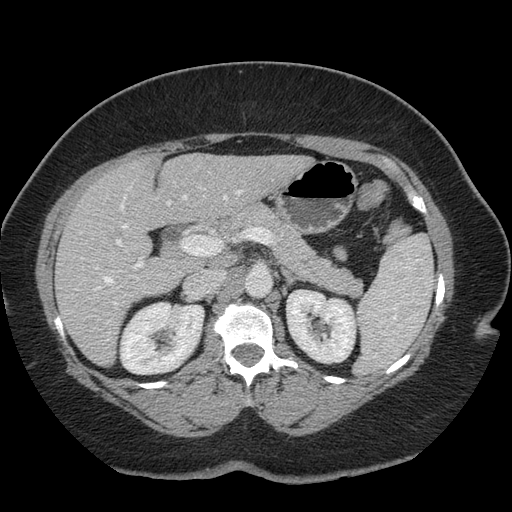 Abdomen, Image size 512x512, CT scan slice
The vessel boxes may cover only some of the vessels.
<segmentation>
  <hepatic_vessel>236,191,242,194; 121,197,125,210; 135,258,142,268; 134,277,138,279; 104,277,112,283; 183,196,186,199; 168,201,170,205; 125,250,127,251; 224,196,227,199; 95,267,98,270; 123,224,128,228; 114,302,117,305; 199,187,205,190; 182,236,212,255; 117,240,122,245</hepatic_vessel>
</segmentation>